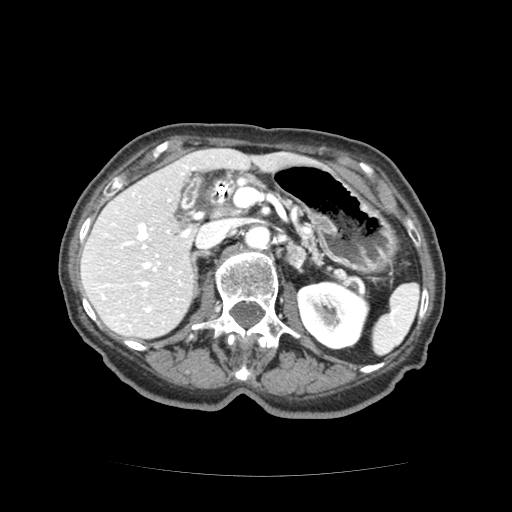
Computed tomography

{
  "pancreas": [
    "303 232 323 265",
    "335 272 346 280",
    "214 202 241 217"
  ]
}